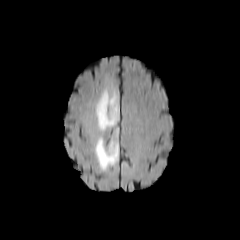
FLAIR MRI.
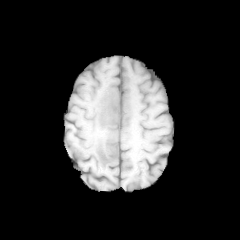
T1-weighted MRI.
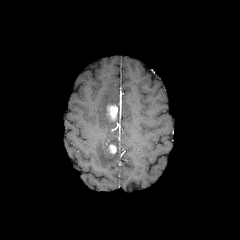
Post-contrast T1-weighted MR image.
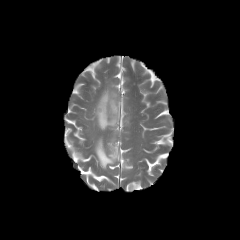
Same slice, T2-weighted MRI.
Head
edema:
  - {"x1": 95, "y1": 90, "x2": 119, "y2": 138}
  - {"x1": 94, "y1": 136, "x2": 118, "y2": 168}
enhancing_tumor:
  - {"x1": 108, "y1": 144, "x2": 116, "y2": 153}
  - {"x1": 106, "y1": 104, "x2": 118, "y2": 121}